Slice 569 of 836, CT 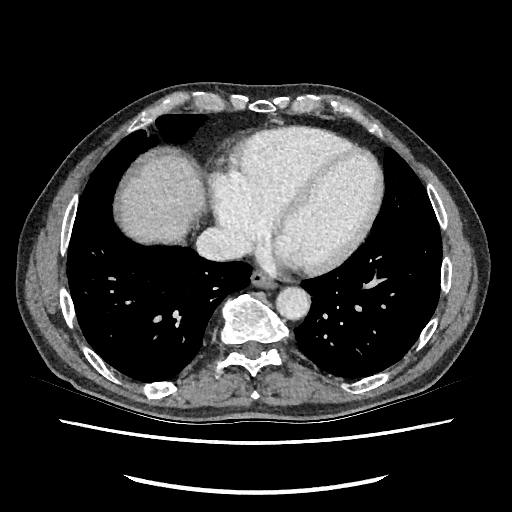
<segmentation>
  <liver>(120,156,202,241)</liver>
</segmentation>